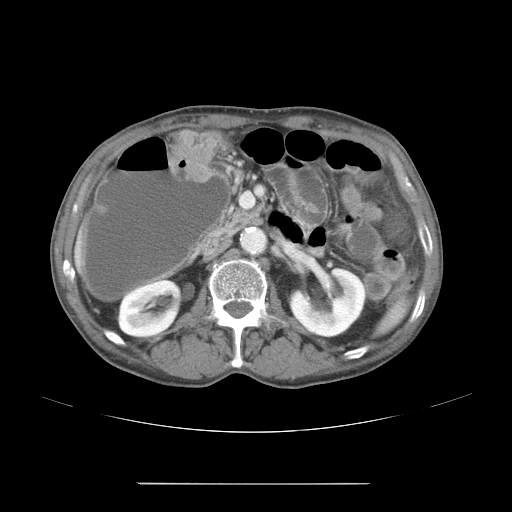
Computed tomography.

{
  "colon_tumor": [
    "168,130,216,182"
  ]
}